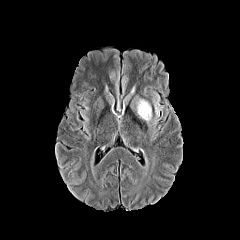
FLAIR MR image.
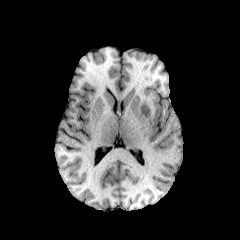
T1-weighted magnetic resonance.
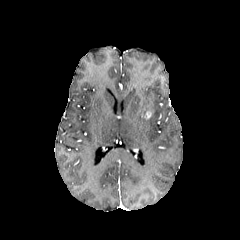
Post-contrast T1-weighted MR.
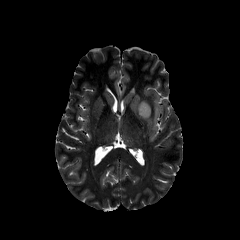
T2-weighted magnetic resonance.
240x240 px, Head
Annotated regions:
- edema: bbox=[135, 92, 163, 126]